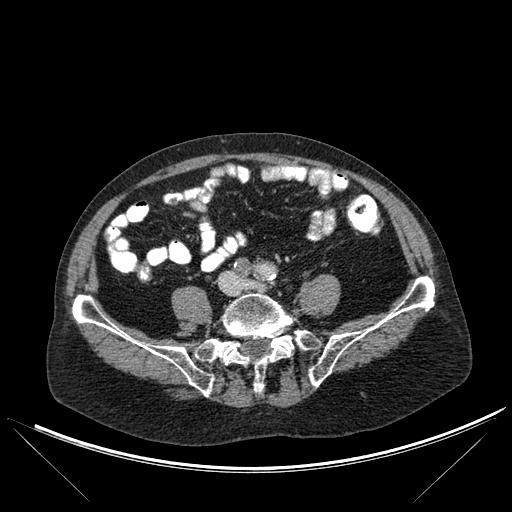

CT image
{
  "bone": [
    "bbox=[72, 295, 213, 396]",
    "bbox=[309, 276, 434, 386]",
    "bbox=[194, 294, 294, 391]",
    "bbox=[294, 330, 316, 349]"
  ]
}